FLAIR MR.
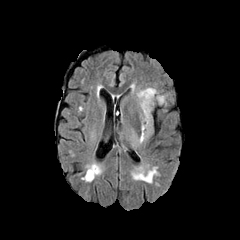
T1-weighted MR image.
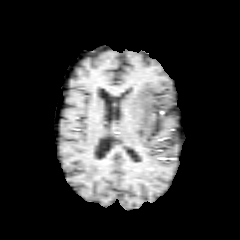
Post-contrast T1-weighted MRI.
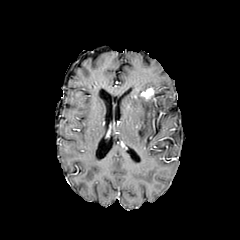
T2-weighted MRI.
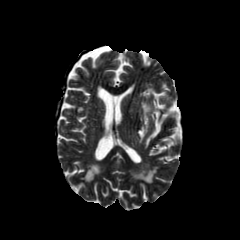
Brain
{
  "edema": [
    "l=137, t=87, r=166, b=142"
  ],
  "enhancing_tumor": [
    "l=142, t=89, r=152, b=97"
  ]
}